512x512 px, CT slice

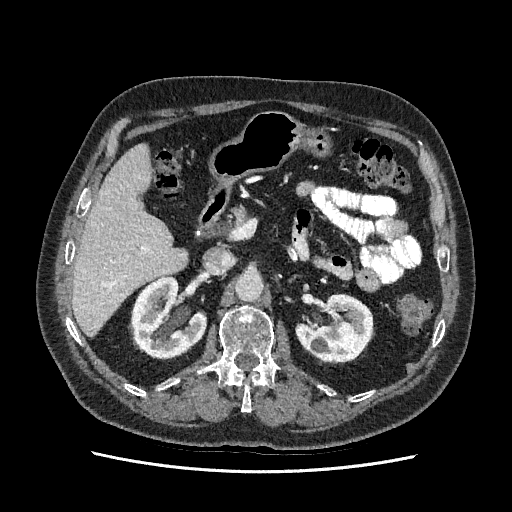
• kidney: (x1=296, y1=294, x2=372, y2=361), (x1=132, y1=277, x2=205, y2=357)
• liver: (x1=73, y1=144, x2=186, y2=335)